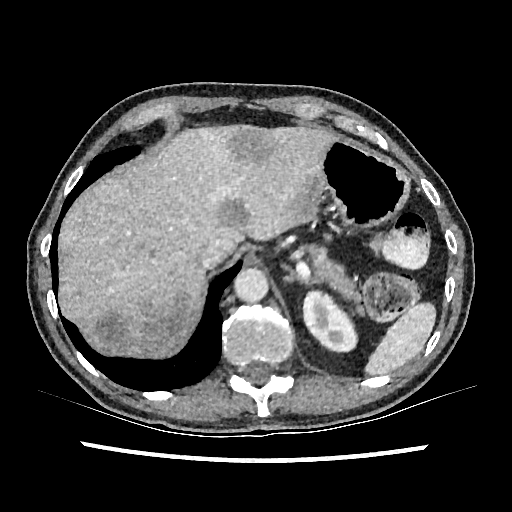
CT scan slice
Annotated regions:
- liver: left=111, top=353, right=162, bottom=358; left=61, top=124, right=336, bottom=321
- liver lesion: left=75, top=292, right=199, bottom=356; left=214, top=196, right=252, bottom=230; left=61, top=250, right=71, bottom=257; left=224, top=126, right=277, bottom=165; left=288, top=172, right=320, bottom=221
- kidney: left=303, top=292, right=355, bottom=350